Abdomen. CT.
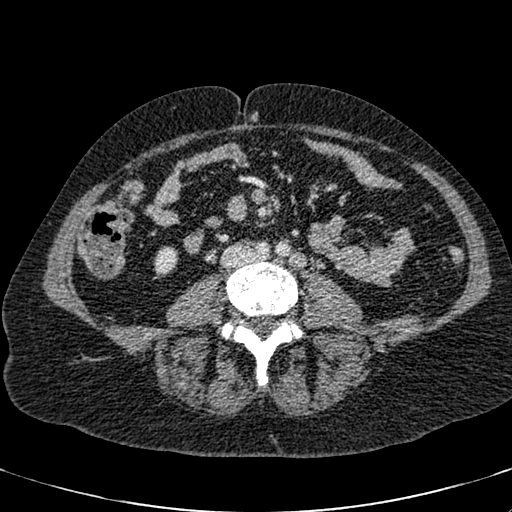
The kidney appears at rect(155, 247, 176, 273).